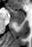 MR image. Image size 32x47.

anterior hippocampus: <box>7,9,24,18</box> | posterior hippocampus: <box>13,19,24,25</box>